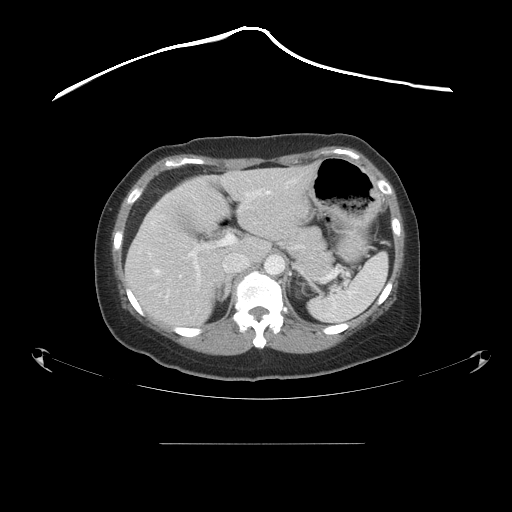
Computed tomography | Liver
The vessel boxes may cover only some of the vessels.
13 hepatic vessel regions appear at x1=179, y1=276, x2=181, y2=277; x1=245, y1=190, x2=260, y2=199; x1=147, y1=248, x2=150, y2=258; x1=160, y1=215, x2=164, y2=218; x1=154, y1=269, x2=159, y2=275; x1=223, y1=254, x2=248, y2=271; x1=158, y1=294, x2=161, y2=296; x1=265, y1=191, x2=269, y2=194; x1=196, y1=289, x2=197, y2=290; x1=168, y1=279, x2=170, y2=281; x1=188, y1=234, x2=235, y2=281; x1=285, y1=180, x2=295, y2=187; x1=164, y1=290, x2=169, y2=302.